240x240 | Brain | Slice index 93 | Field of view 240x240 mm
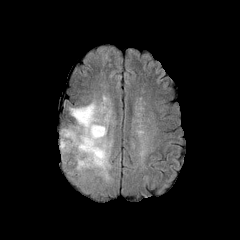
FLAIR MR.
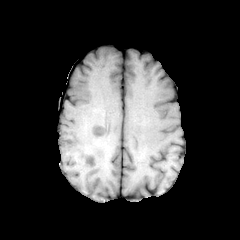
T1-weighted magnetic resonance.
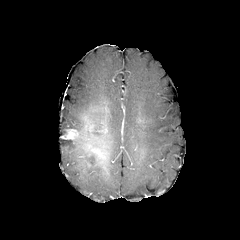
Post-contrast T1-weighted MRI.
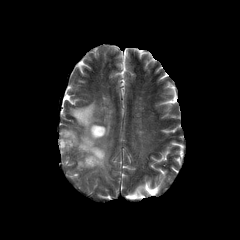
T2-weighted MR image of the same slice.
Non-enhancing tumor core at [x1=61, y1=129, x2=81, y2=146], [x1=83, y1=116, x2=107, y2=135], [x1=85, y1=136, x2=108, y2=165].
Enhancing tumor at [x1=64, y1=130, x2=73, y2=138].
Edema at [x1=60, y1=92, x2=112, y2=180].